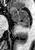
MR image. 35x50. Anterior hippocampus — 9, 8, 30, 23.
Posterior hippocampus — 18, 24, 29, 27.